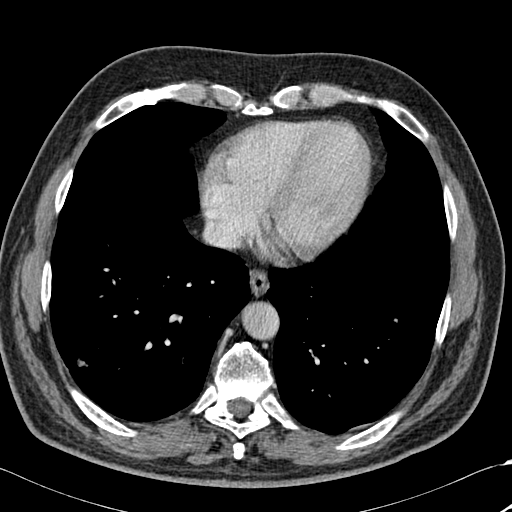
CT slice.
bone: box=[378, 101, 427, 139]; box=[72, 390, 135, 436]; box=[96, 84, 187, 127]; box=[444, 187, 457, 236]; box=[273, 87, 294, 107]; box=[55, 171, 71, 211]; box=[337, 414, 399, 449]; box=[41, 263, 51, 307]; box=[436, 299, 450, 342]; box=[233, 443, 244, 458]; box=[193, 342, 296, 437]; box=[243, 104, 272, 114] | lung: box=[49, 102, 250, 421]; box=[266, 108, 449, 434]